FLAIR MR.
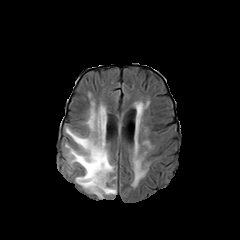
T1-weighted magnetic resonance.
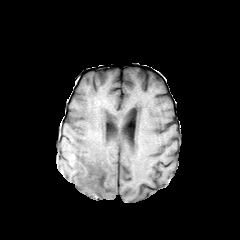
Post-contrast T1-weighted MRI.
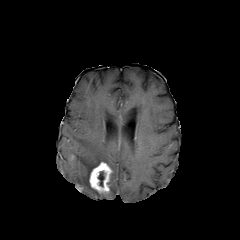
T2-weighted MRI.
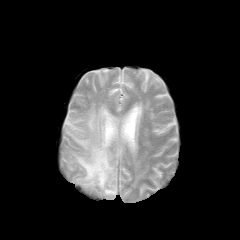
Head, 240x240
Annotated regions:
- edema: (135, 164, 141, 179), (65, 102, 116, 197)
- enhancing tumor: (89, 162, 112, 193)
- non-enhancing tumor core: (98, 171, 104, 185)